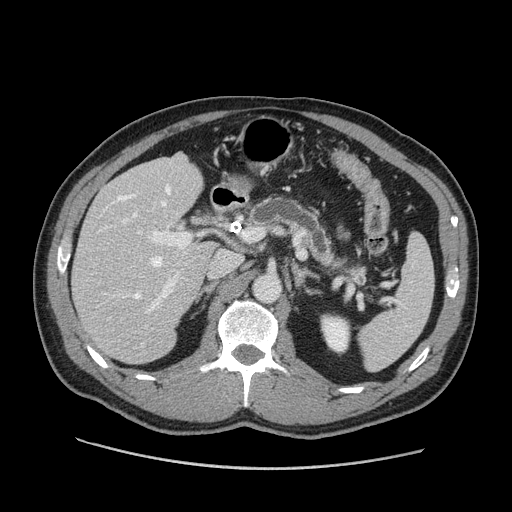

Computed tomography
The pancreas is bounded by rect(246, 196, 367, 284).